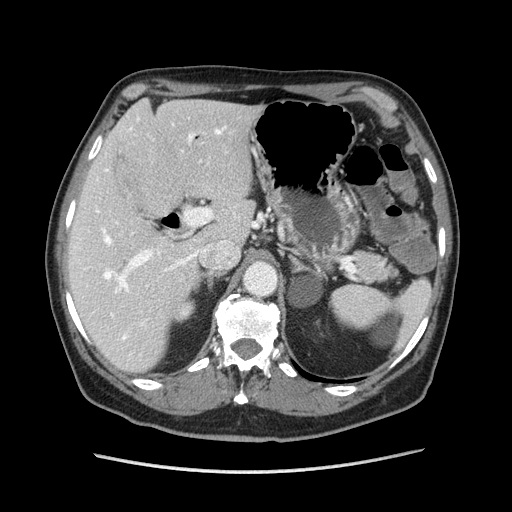

Computed tomography. 512x512 px. Abdomen.
pancreas: rect(356, 253, 397, 282)